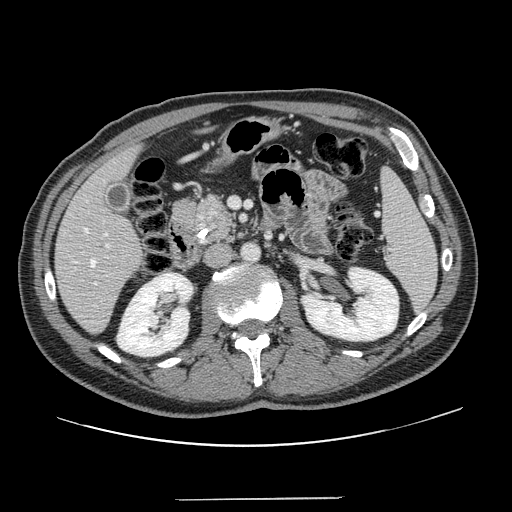 Image size 512x512 | Abdomen | CT slice

Annotated regions:
- pancreas: 171, 191, 240, 247
- pancreatic tumor: 199, 200, 231, 244